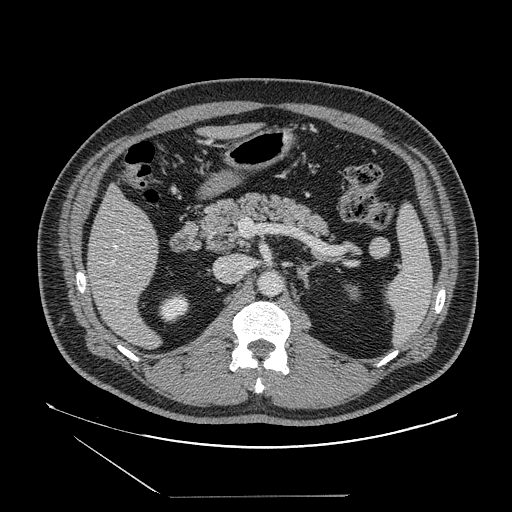
Abdomen; CT slice
pancreas: (left=197, top=192, right=337, bottom=255) | pancreatic tumor: (left=214, top=233, right=232, bottom=252)